Slice 370 of 536. CT scan slice. Liver.
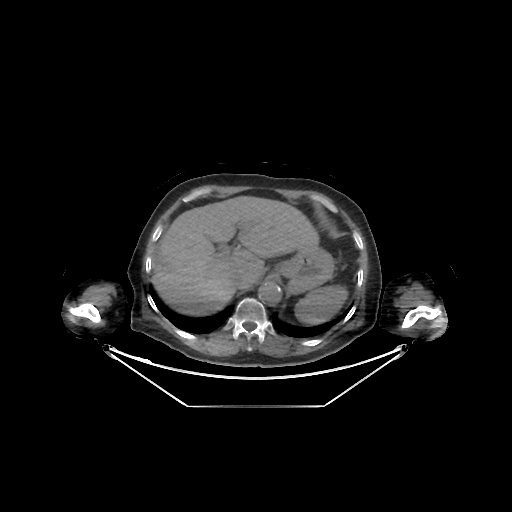 Liver: bounding box 152:197:318:316.
Lung: bounding box 150:284:233:333, 272:303:352:337.
Bone: bounding box 234:298:269:338, 146:257:150:271, 153:227:161:240, 358:270:362:286, 176:330:195:339, 402:305:440:327, 69:303:100:322, 355:237:362:248, 148:296:157:310, 344:307:355:321, 303:340:320:345.